Slice 401/751; Computed tomography 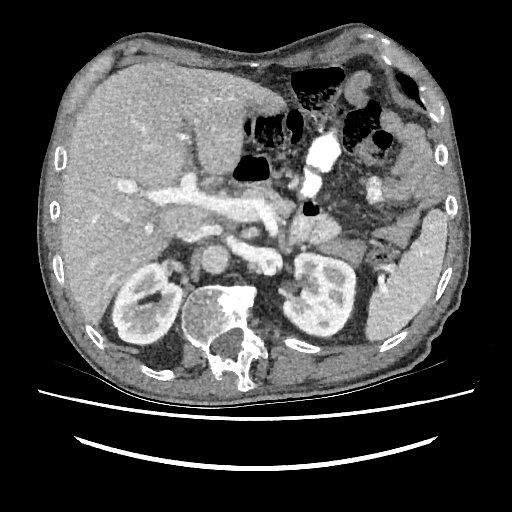

2 kidney regions are bounded by bbox(283, 253, 355, 335); bbox(113, 263, 182, 343). The liver is at bbox(62, 62, 285, 324).